240x240 px
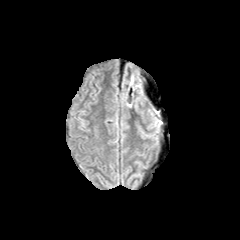
FLAIR magnetic resonance.
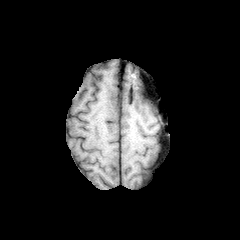
T1-weighted MRI of the same slice.
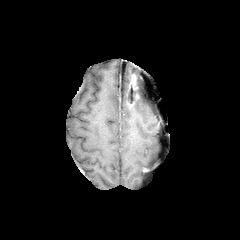
Post-contrast T1-weighted MR image.
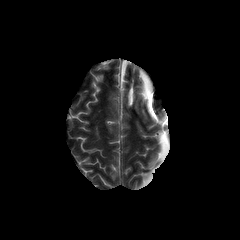
Same slice, T2-weighted MRI.
3 edema regions appear at [x1=148, y1=117, x2=161, y2=129], [x1=141, y1=130, x2=157, y2=139], [x1=128, y1=83, x2=145, y2=103].